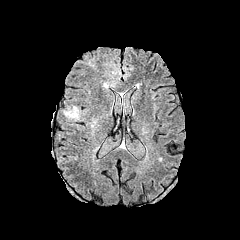
FLAIR MR image.
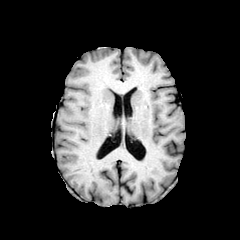
Same slice, T1-weighted MR image.
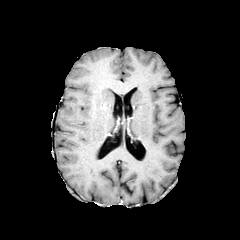
Post-contrast T1-weighted MR image of the same slice.
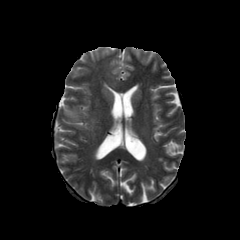
T2-weighted MR image.
Edema: x1=64, y1=106, x2=96, y2=128.